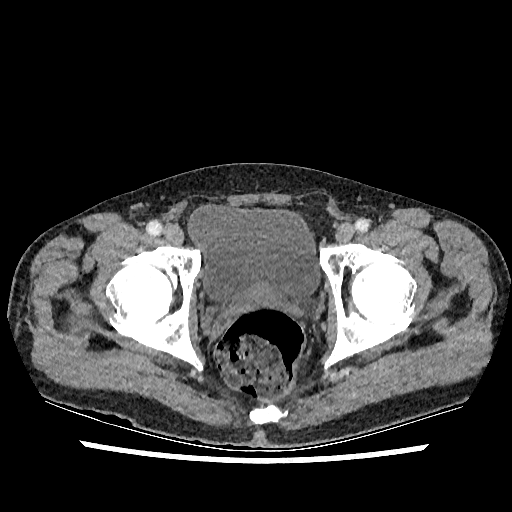 Lower abdomen, CT
The urinary bladder lies within <box>190,203,320,326</box>.